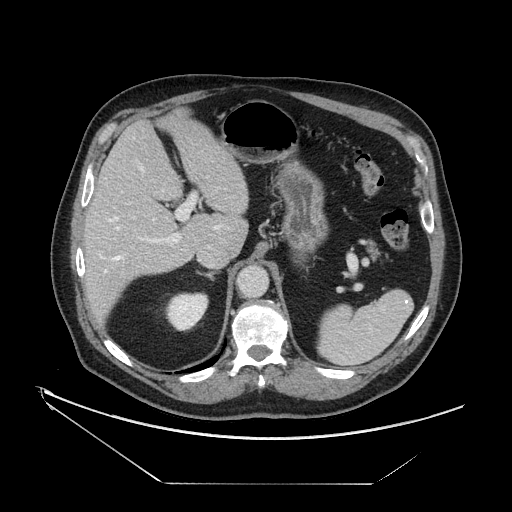
CT.
<segmentation>
  <pancreas>bbox(365, 241, 380, 260)</pancreas>
</segmentation>